Slice 541/733, CT slice, Image width 388 mm, 512x512
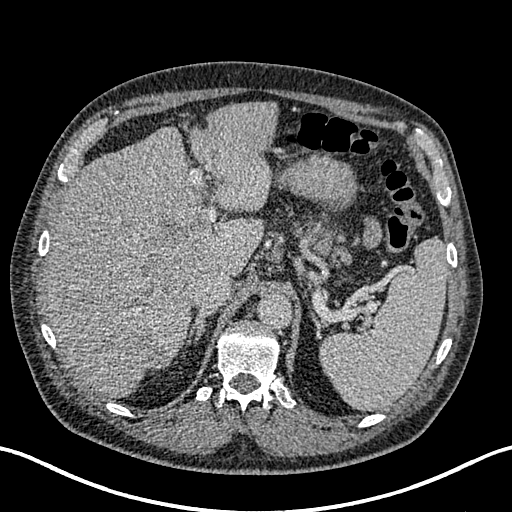 focal liver lesion: bbox=[234, 153, 260, 180]; bbox=[80, 291, 95, 309]; bbox=[122, 330, 163, 372]; bbox=[142, 218, 207, 300]; bbox=[130, 289, 153, 307] | liver: bbox=[192, 102, 279, 210]; bbox=[45, 127, 263, 396]